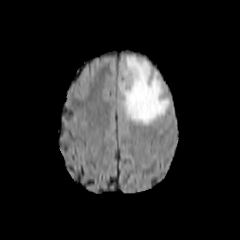
FLAIR MRI.
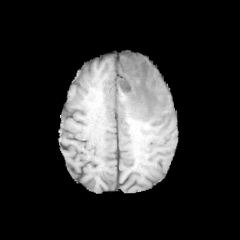
T1-weighted MRI of the same slice.
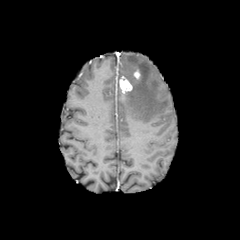
Post-contrast T1-weighted magnetic resonance.
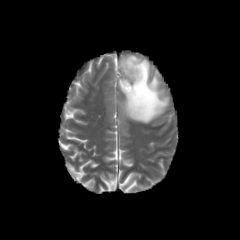
Same slice, T2-weighted MR.
edema: [122, 56, 170, 124] | enhancing tumor: [119, 76, 132, 93], [134, 69, 140, 79] | non-enhancing tumor core: [123, 63, 137, 76]